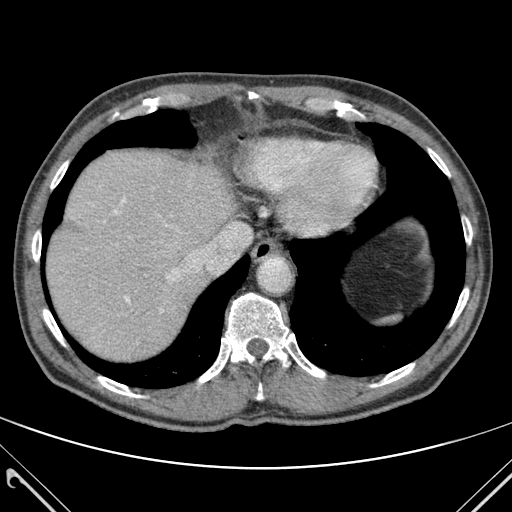

Computed tomography.
The liver is at (x1=47, y1=150, x2=238, y2=361). 11 bone regions appear at (x1=32, y1=231, x2=41, y2=261), (x1=450, y1=288, x2=468, y2=324), (x1=257, y1=384, x2=262, y2=399), (x1=246, y1=92, x2=258, y2=98), (x1=428, y1=149, x2=449, y2=175), (x1=463, y1=218, x2=472, y2=243), (x1=51, y1=162, x2=67, y2=188), (x1=43, y1=309, x2=64, y2=345), (x1=98, y1=377, x2=139, y2=397), (x1=199, y1=293, x2=324, y2=382), (x1=372, y1=364, x2=414, y2=386). 3 lung regions appear at (x1=67, y1=255, x2=249, y2=387), (x1=42, y1=109, x2=196, y2=247), (x1=290, y1=123, x2=465, y2=376).